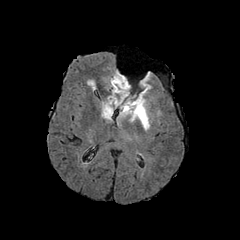
FLAIR MR.
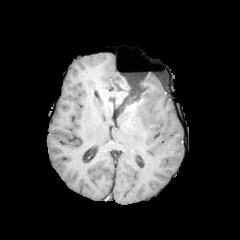
T1-weighted magnetic resonance.
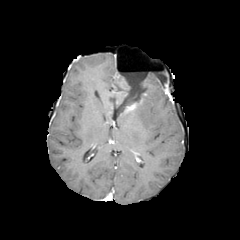
Same slice, post-contrast T1-weighted MR image.
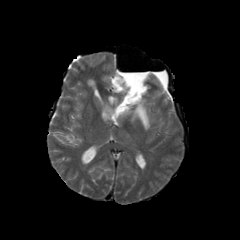
Same slice, T2-weighted magnetic resonance.
Non-enhancing tumor core at (x1=112, y1=76, x2=145, y2=112).
Edema at (x1=118, y1=74, x2=154, y2=130), (x1=101, y1=101, x2=112, y2=119), (x1=104, y1=73, x2=125, y2=108).
Enhancing tumor at (x1=125, y1=103, x2=136, y2=111).